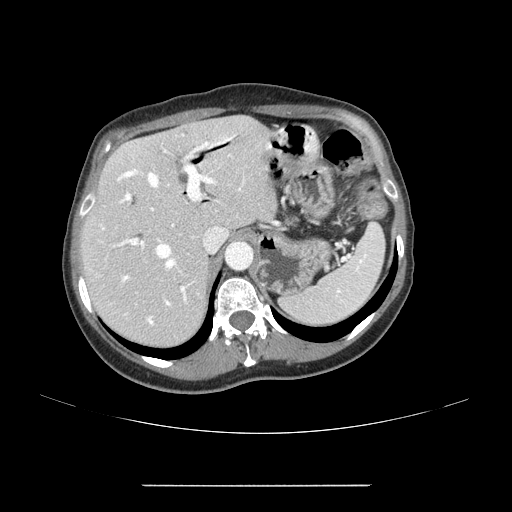 Abdomen | CT scan slice

pancreas: bbox=[288, 219, 296, 226]